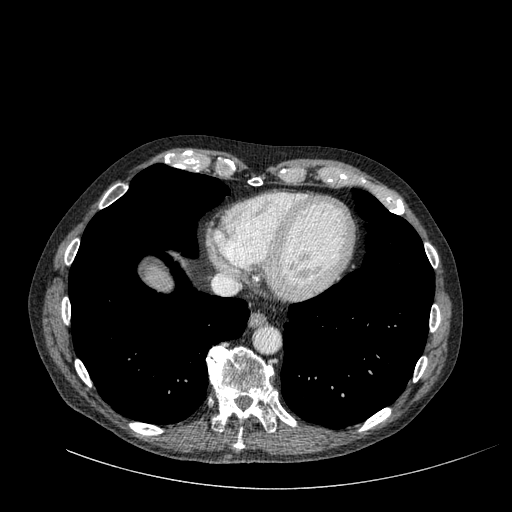
Image size 512x512. Abdomen. CT scan slice. The liver is bounded by {"x1": 144, "y1": 266, "x2": 171, "y2": 290}.